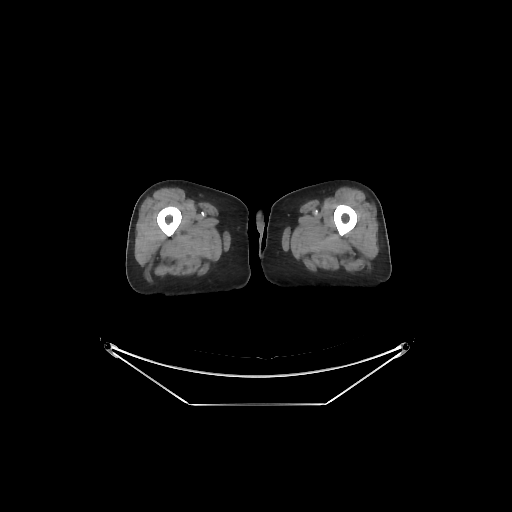 CT scan slice
Segmented structures:
- bone: 157:206:181:236, 334:204:356:235